Abdomen; Slice index 38; Image size 512x512; CT image; Field of view 379x379 mm
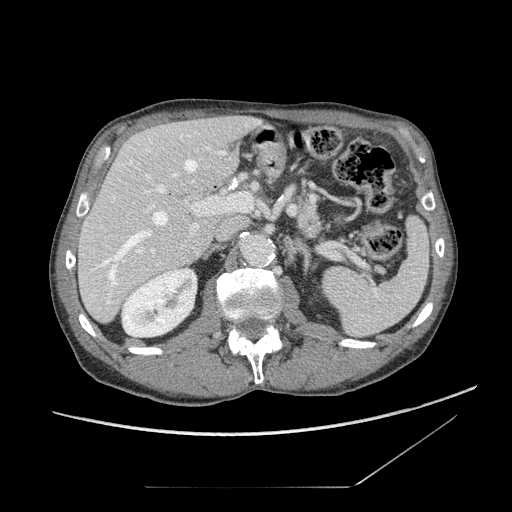 The pancreas appears at region(298, 205, 321, 237).